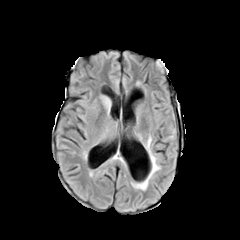
FLAIR MR image.
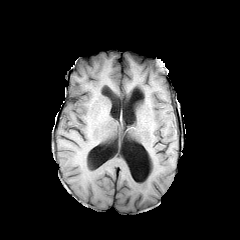
Same slice, T1-weighted MRI.
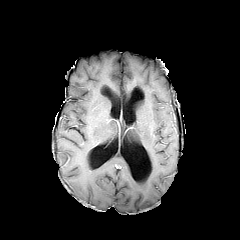
Post-contrast T1-weighted magnetic resonance.
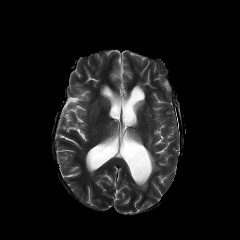
Same slice, T2-weighted magnetic resonance.
Head
Annotated regions:
- edema: bbox(132, 135, 161, 190)